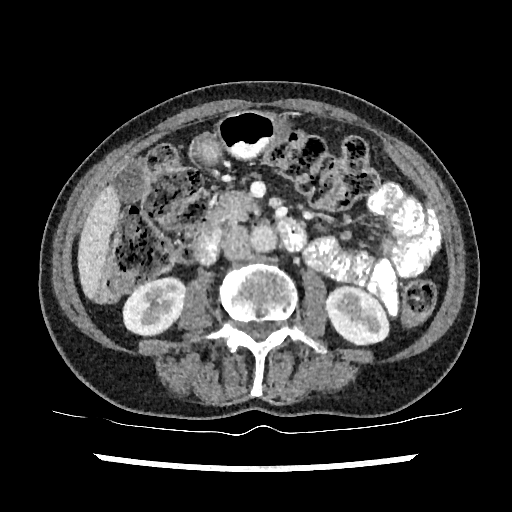 512x512 px, CT slice, Abdomen

liver:
  - <box>80,189,118,297</box>
kidney:
  - <box>327,287,388,344</box>
  - <box>124,279,184,334</box>